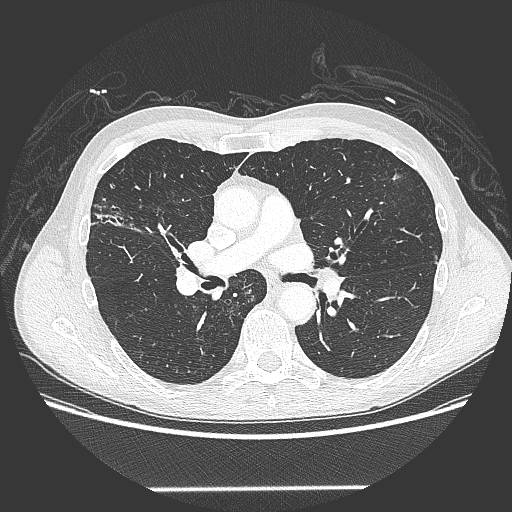 CT scan slice. Lung. Lung tumor: (x1=391, y1=168, x2=402, y2=181).